Head | Slice index 86 | Image width 240 mm
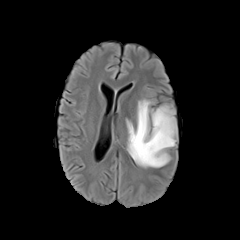
FLAIR magnetic resonance.
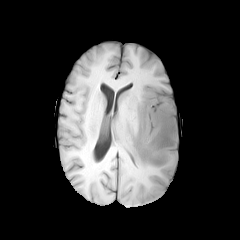
T1-weighted MR of the same slice.
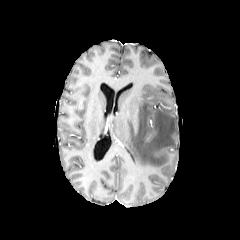
Post-contrast T1-weighted magnetic resonance of the same slice.
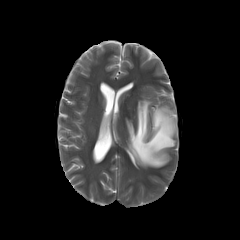
Same slice, T2-weighted MR image.
edema:
  - 125, 95, 178, 168